Computed tomography; Image size 512x512; Abdomen
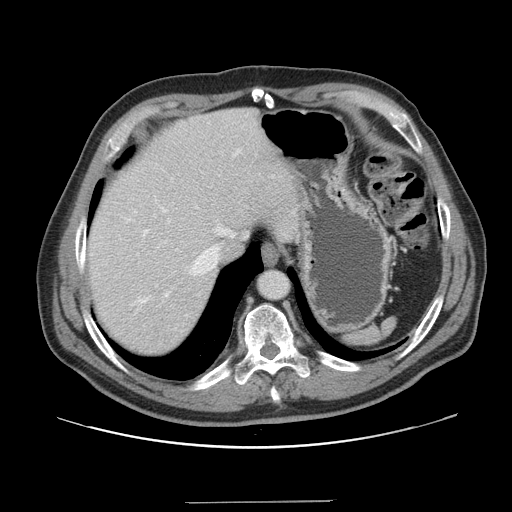 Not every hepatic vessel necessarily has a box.
Hepatic vessel = (left=190, top=246, right=218, bottom=273), (left=216, top=227, right=229, bottom=234), (left=162, top=208, right=165, bottom=211), (left=144, top=229, right=147, bottom=235), (left=139, top=298, right=147, bottom=301).